320x320 px, Heart, Magnetic resonance, Slice index 70

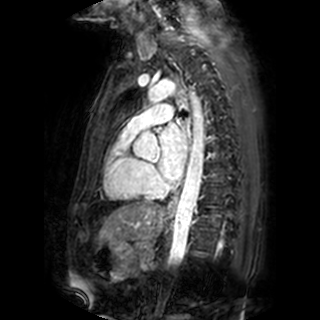 <segmentation>
  <left_atrium>bbox=[158, 123, 186, 181]</left_atrium>
</segmentation>